CT | Field of view 335x335 mm 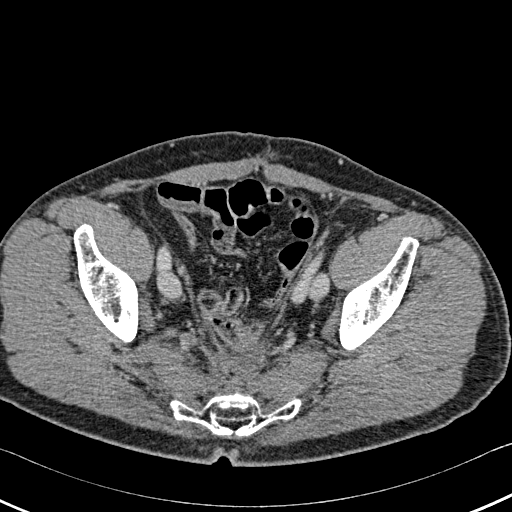 3 bone regions are located at <box>170,393,301,436</box>, <box>339,237,418,349</box>, <box>74,224,137,342</box>.